Field of view 453 mm wide, 2.50 mm slice spacing | Slice 39 of 93 | Abdomen | CT 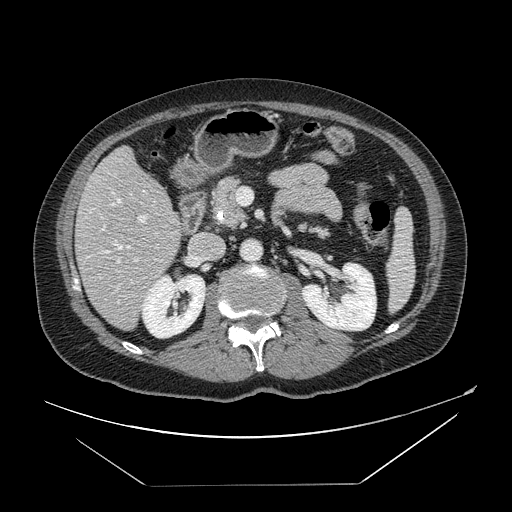 Pancreatic tumor: bounding box (x1=222, y1=200, x2=240, y2=217).
Pancreas: bounding box (x1=307, y1=227, x2=328, y2=238), (x1=212, y1=178, x2=247, y2=226).